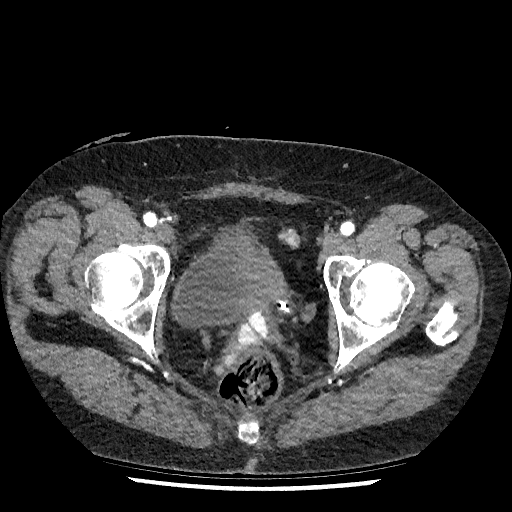

Lower abdomen, CT scan slice

urinary bladder: l=170, t=223, r=279, b=328